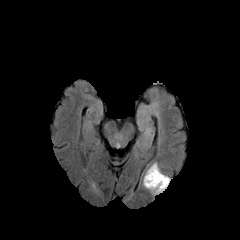
FLAIR MR.
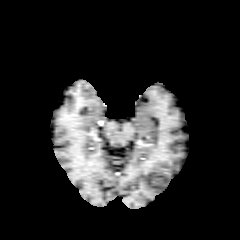
Same slice, T1-weighted MRI.
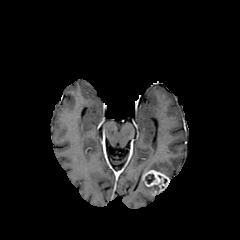
Post-contrast T1-weighted magnetic resonance of the same slice.
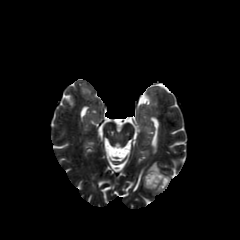
T2-weighted MR image of the same slice.
{
  "edema": [
    "left=141, top=176, right=156, bottom=196",
    "left=146, top=161, right=162, bottom=172"
  ],
  "enhancing_tumor": [
    "left=142, top=170, right=169, bottom=195"
  ],
  "non-enhancing_tumor_core": [
    "left=145, top=174, right=154, bottom=183"
  ]
}